CT scan slice | 512x512 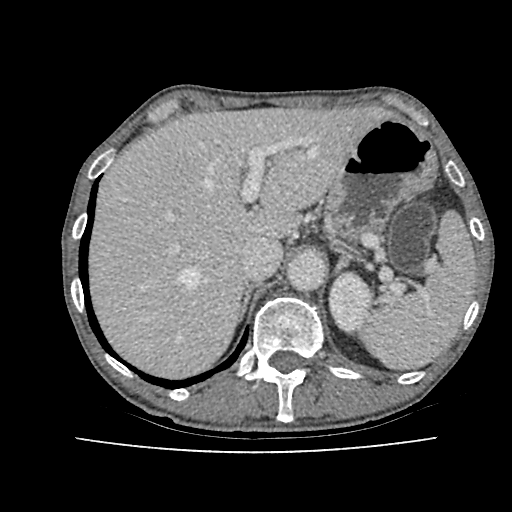 liver: [89, 108, 383, 377] | kidney: [330, 276, 369, 330]